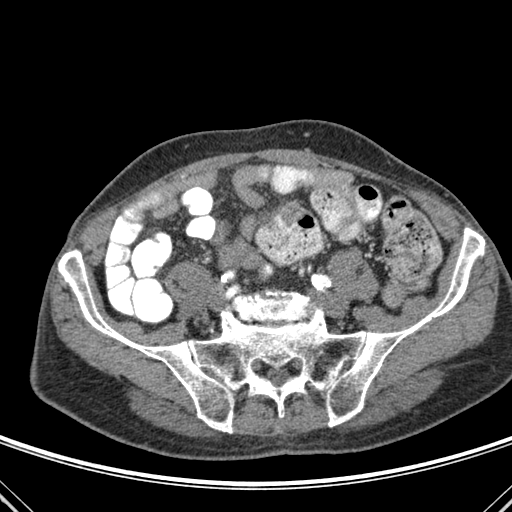
Image size 512x512 | Computed tomography

The bone is bounded by 58,227,485,433.